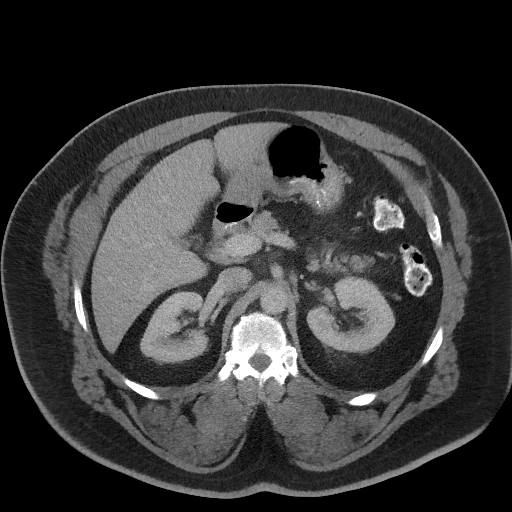 CT slice
Pancreatic tumor at box(353, 257, 363, 266).
Pancreas at box(312, 255, 371, 272); box(251, 211, 280, 233).